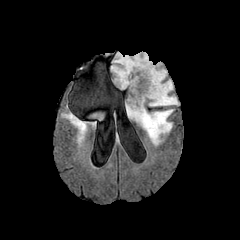
FLAIR MR image.
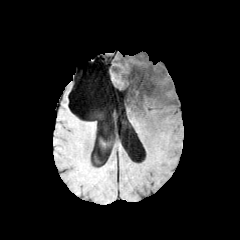
T1-weighted MR image of the same slice.
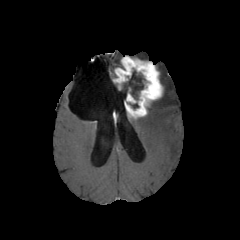
Post-contrast T1-weighted MR image.
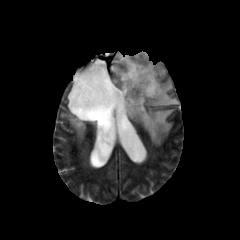
Same slice, T2-weighted MRI.
Head
edema: (92,112,103,119), (69,116,85,129), (110,53,122,73), (131,63,178,144) | non-enhancing tumor core: (118,70,143,107) | enhancing tumor: (114,56,163,117)